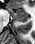
MR. Image size 35x44.
Posterior hippocampus — <box>20,21,26,21</box>.
Anterior hippocampus — <box>8,8,28,20</box>.